Magnetic resonance, Slice 21 of 39, Image size 35x53

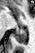
{"posterior_hippocampus": ["(x1=14, y1=28, x2=26, y2=43)", "(x1=20, y1=26, x2=25, y2=27)"]}